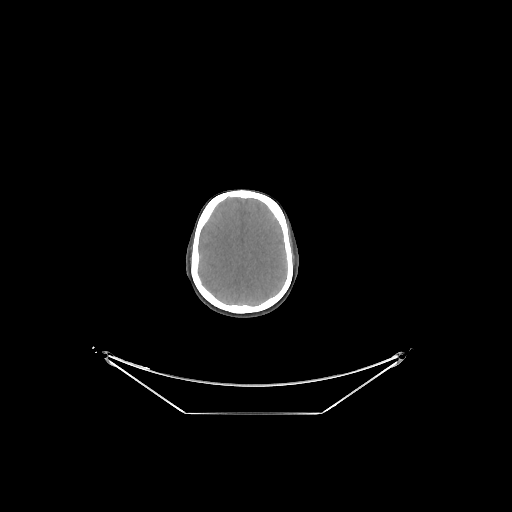
Brain | Image size 512x512 | CT

Brain — bbox=[198, 197, 287, 305].